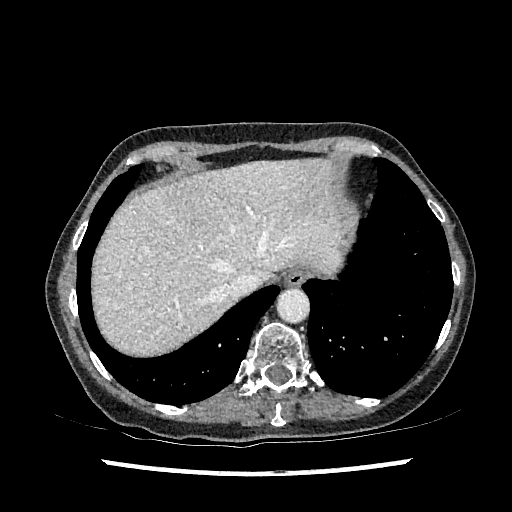
CT. Focal liver lesion = 298, 201, 312, 214.
Liver = 92, 159, 345, 353.